Slice 124 of 155; Head
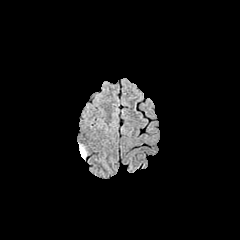
FLAIR MR image.
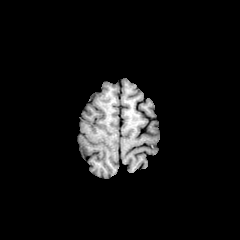
T1-weighted MRI.
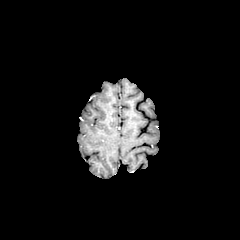
Post-contrast T1-weighted MRI.
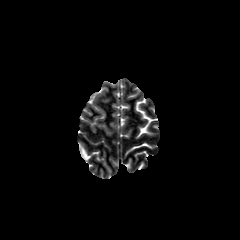
T2-weighted MRI.
edema: <box>79,144,87,158</box>